FLAIR MR.
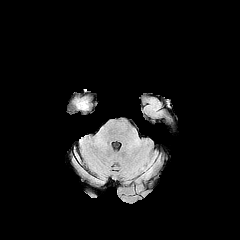
T1-weighted MRI.
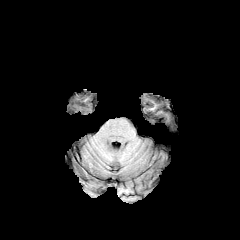
Post-contrast T1-weighted MR image.
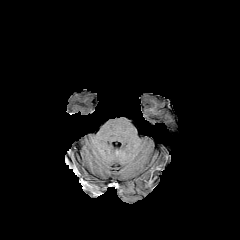
T2-weighted MR image.
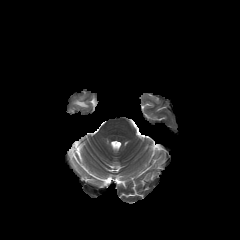
240x240 px
Edema: l=76, t=100, r=87, b=108.